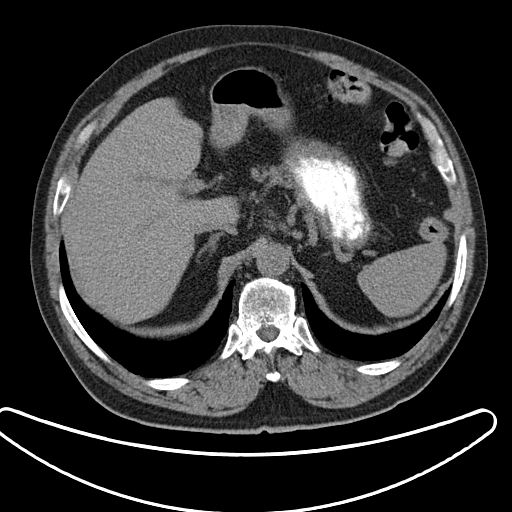 512x512 px, Abdomen, CT image
The spleen appears at (361,242,444,315).